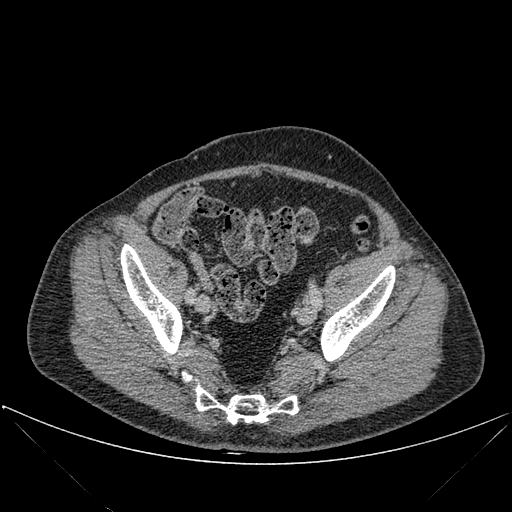
CT image

Bone = bbox(195, 383, 298, 424); bbox(121, 244, 182, 353); bbox(182, 372, 191, 380); bbox(321, 266, 394, 360).